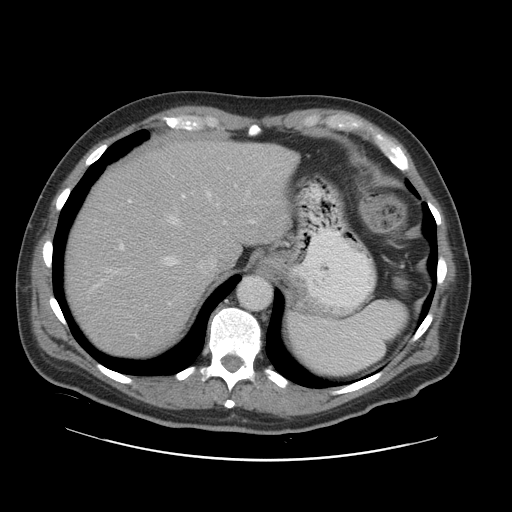

Abdomen | CT scan slice

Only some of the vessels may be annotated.
6 hepatic vessel regions appear at 227, 167, 228, 169; 223, 221, 225, 224; 119, 244, 123, 249; 128, 200, 131, 202; 167, 216, 177, 224; 181, 194, 184, 197.